FLAIR MRI.
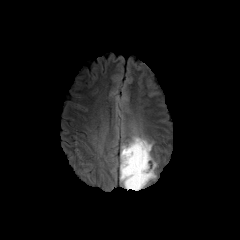
T1-weighted MR.
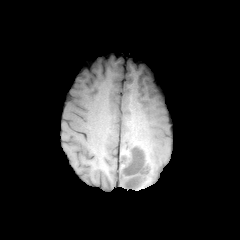
Post-contrast T1-weighted MR.
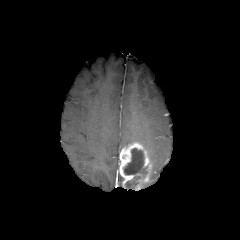
T2-weighted MRI.
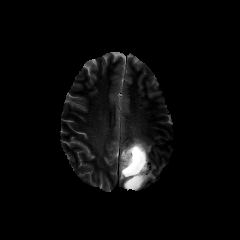
Head
edema:
  - box=[128, 134, 157, 181]
non-enhancing_tumor_core:
  - box=[124, 148, 148, 175]
  - box=[124, 176, 140, 190]
enhancing_tumor:
  - box=[119, 142, 152, 190]